MR image. 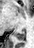
- posterior hippocampus: (14, 31, 24, 40)